CT scan slice. 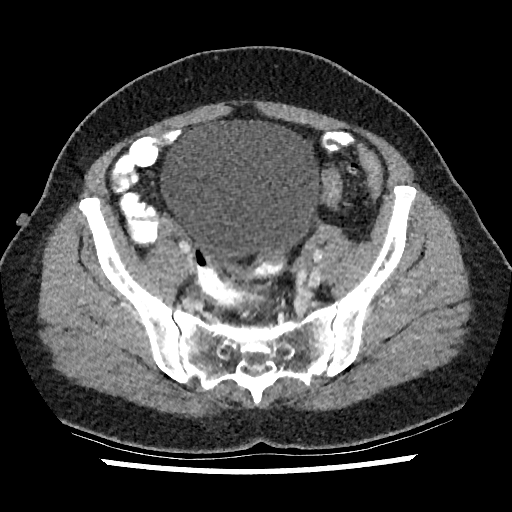 Urinary bladder: bounding box x1=160, y1=120, x2=320, y2=265.